Slice 54/90 | CT | 512x512 px

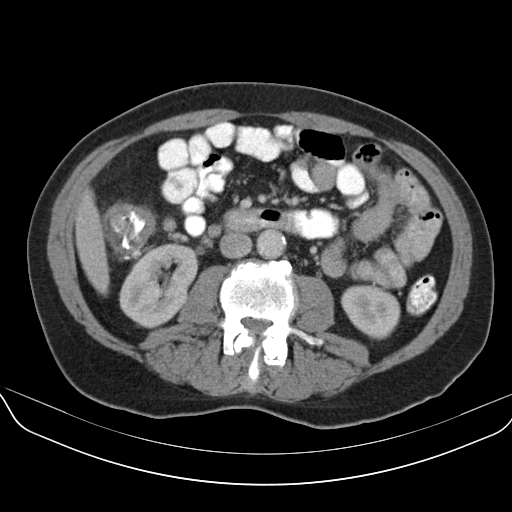

{
  "colon_tumor": [
    "(108,204,130,229)"
  ]
}